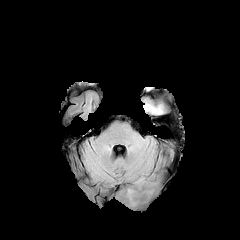
FLAIR MRI.
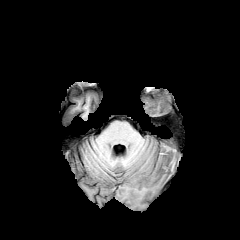
T1-weighted MR image.
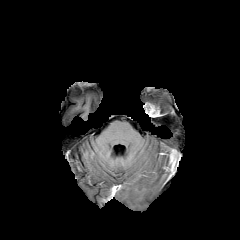
Post-contrast T1-weighted MR image.
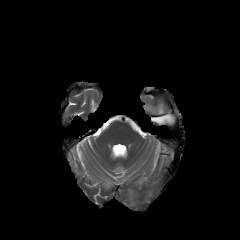
T2-weighted MRI.
{"edema": ["bbox=[145, 102, 163, 115]"]}